Slice index 15; CT; Abdomen
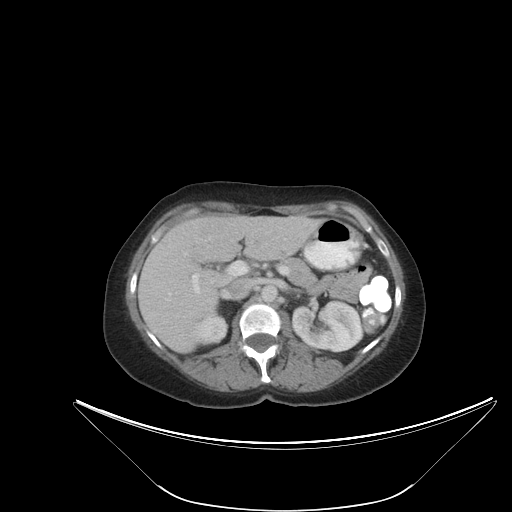

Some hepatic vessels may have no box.
The hepatic vessel is bounded by (left=192, top=274, right=198, bottom=291).